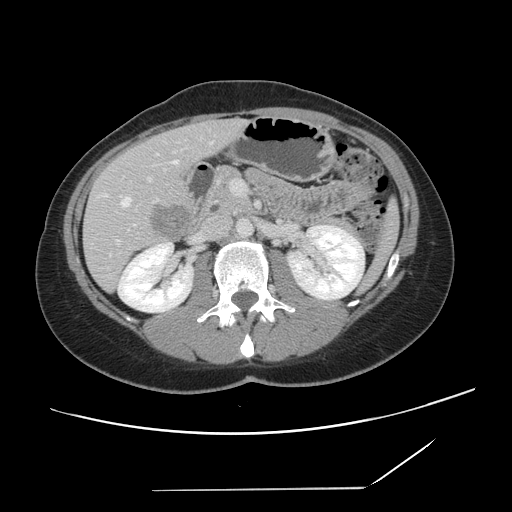

Liver; Computed tomography
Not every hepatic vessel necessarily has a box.
liver tumor: box=[151, 204, 188, 238] | hepatic vessel: box=[210, 142, 212, 143]; box=[156, 153, 158, 155]; box=[120, 196, 130, 206]; box=[173, 160, 177, 163]; box=[99, 194, 107, 196]; box=[148, 178, 150, 180]; box=[116, 240, 119, 241]; box=[154, 198, 158, 202]